MR | Medial temporal lobe 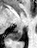

Posterior hippocampus at <bbox>8, 27, 23, 40</bbox>.